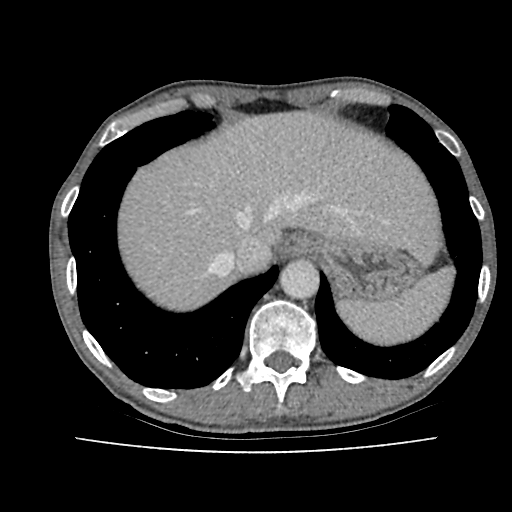
512x512, CT scan slice
Liver = bbox(119, 112, 444, 308).